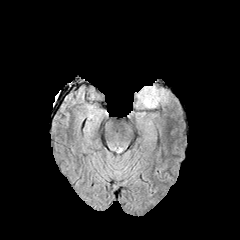
FLAIR magnetic resonance.
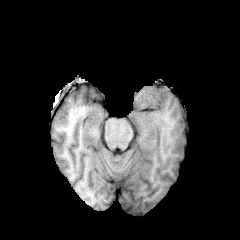
T1-weighted MR image.
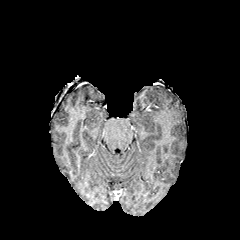
Post-contrast T1-weighted MR image.
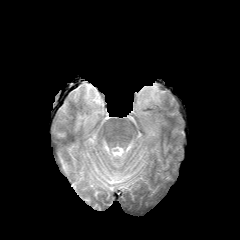
T2-weighted MR image.
Image size 240x240. Brain.
{"edema": ["l=138, t=86, r=160, b=107"]}